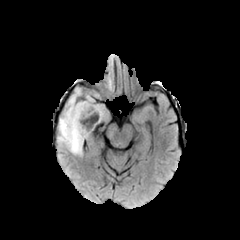
FLAIR MRI.
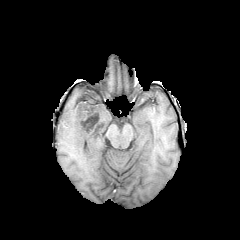
T1-weighted MR.
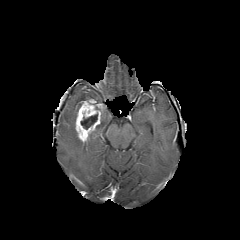
Post-contrast T1-weighted magnetic resonance of the same slice.
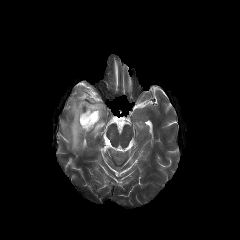
T2-weighted MRI.
240x240 px
<segmentation>
  <edema>bbox=[57, 89, 83, 154]</edema>
  <non-enhancing_tumor_core>bbox=[76, 95, 100, 117]; bbox=[80, 114, 98, 131]</non-enhancing_tumor_core>
  <enhancing_tumor>bbox=[75, 99, 103, 141]</enhancing_tumor>
</segmentation>